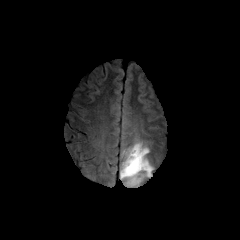
FLAIR magnetic resonance.
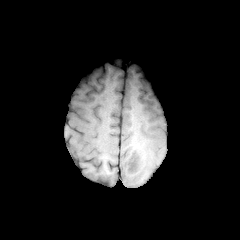
T1-weighted magnetic resonance.
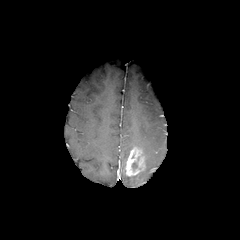
Post-contrast T1-weighted magnetic resonance of the same slice.
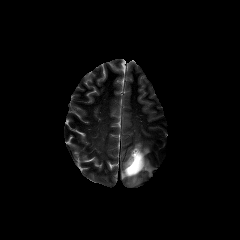
Same slice, T2-weighted MR.
Brain
The enhancing tumor is at box=[123, 148, 145, 176]. The edema is bounded by box=[119, 140, 154, 186]. The non-enhancing tumor core is located at box=[132, 156, 139, 170].